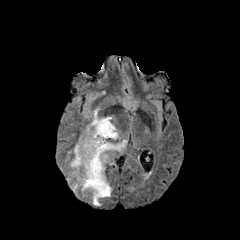
FLAIR MR image.
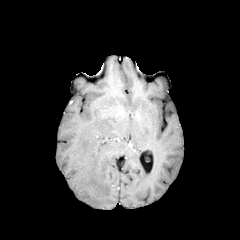
Same slice, T1-weighted MR image.
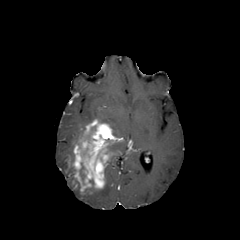
Post-contrast T1-weighted MR of the same slice.
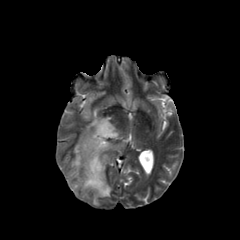
Same slice, T2-weighted MRI.
The enhancing tumor lies within x1=73, y1=119, x2=119, y2=191. The non-enhancing tumor core appears at x1=79, y1=163, x2=85, y2=184. 5 edema regions appear at x1=81, y1=168, x2=112, y2=205; x1=70, y1=180, x2=79, y2=195; x1=66, y1=164, x2=74, y2=183; x1=85, y1=107, x2=119, y2=137; x1=110, y1=139, x2=127, y2=152.